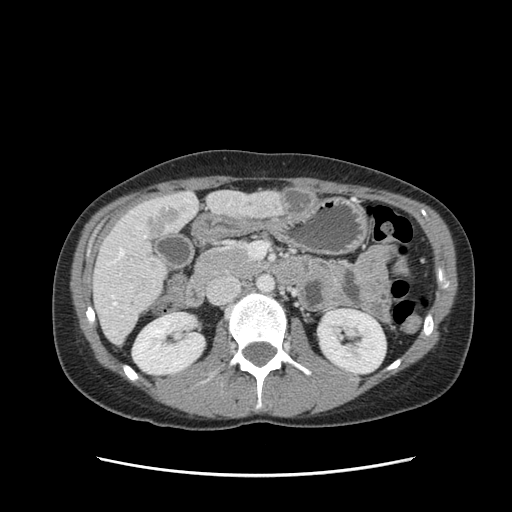
CT image
{
  "pancreas": [
    "[x1=195, y1=244, x2=263, y2=279]"
  ]
}